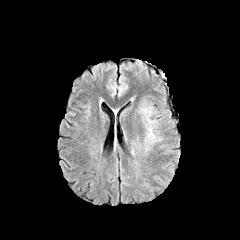
FLAIR MR image.
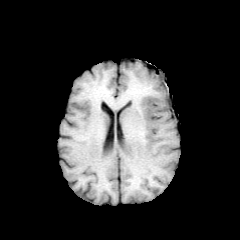
T1-weighted MR image of the same slice.
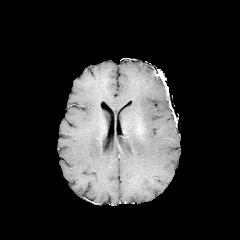
Post-contrast T1-weighted MR image.
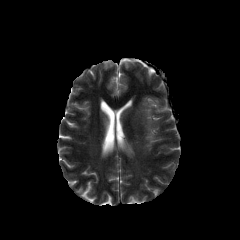
T2-weighted MR image of the same slice.
The edema is located at 140,106,161,150.